Liver; Computed tomography
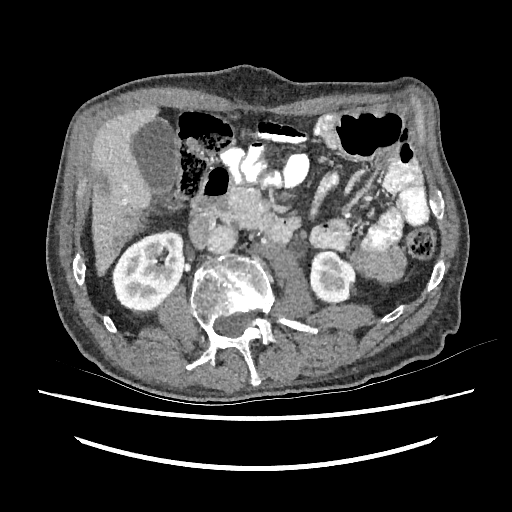
Segmented structures:
* kidney: 113, 233, 184, 309; 311, 252, 354, 301
* focal liver lesion: 108, 205, 141, 250; 96, 171, 109, 194
* liver: 91, 107, 158, 275